Head, Slice 80 of 155
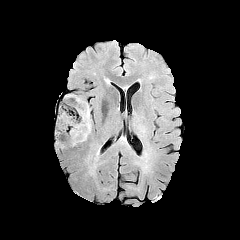
FLAIR magnetic resonance.
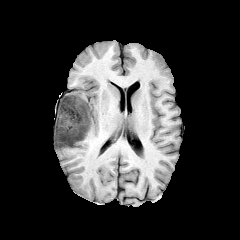
T1-weighted MR image.
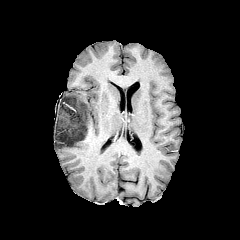
Same slice, post-contrast T1-weighted MR.
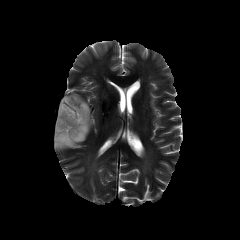
T2-weighted MR of the same slice.
{"edema": ["[64, 95, 75, 109]"], "non-enhancing_tumor_core": ["[56, 95, 91, 147]"]}